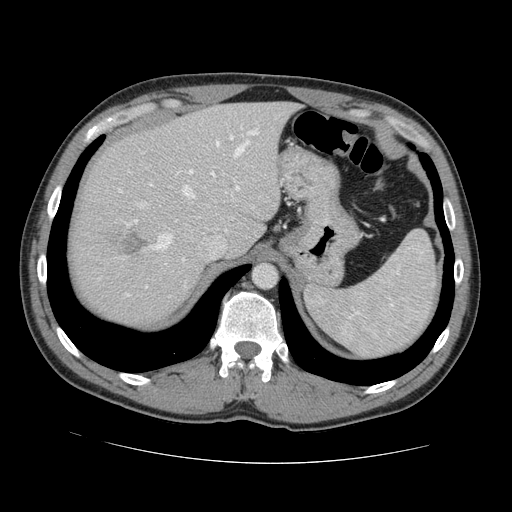

Abdomen; CT image
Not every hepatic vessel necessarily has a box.
The most prominent 15 hepatic vessel regions (of 21) are located at (229,136,232,139), (118,189,121,192), (216,142,219,145), (234,125,258,156), (176,170,179,174), (186,169,192,173), (182,258,183,262), (233,177,236,182), (123,219,137,227), (210,172,215,180), (135,201,147,207), (145,234,172,249), (182,186,194,197), (235,182,241,190), (123,293,128,296). The liver tumor is located at (112,231,146,255).